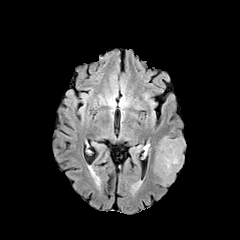
FLAIR MR.
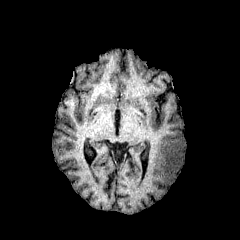
T1-weighted magnetic resonance of the same slice.
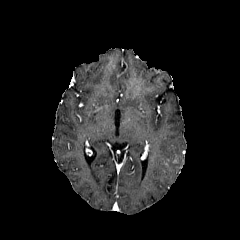
Post-contrast T1-weighted magnetic resonance.
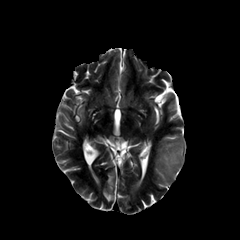
Same slice, T2-weighted MR image.
Brain; 240x240 px
Segmented structures:
* edema: [153,135,185,187]
* non-enhancing tumor core: [162,142,184,181]